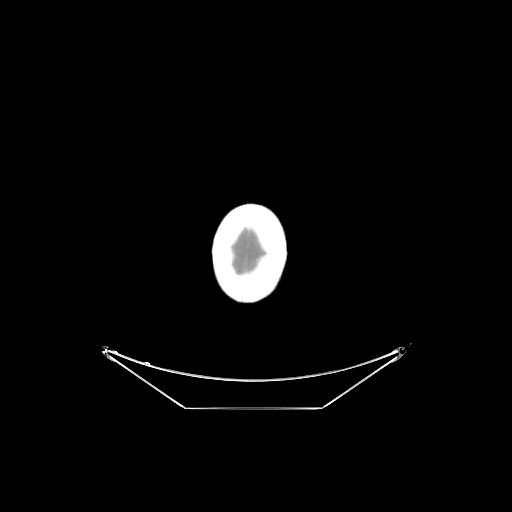 CT image | Brain | 512x512 px
Brain at [232,228,265,274].
Bone at [212,204,286,301].